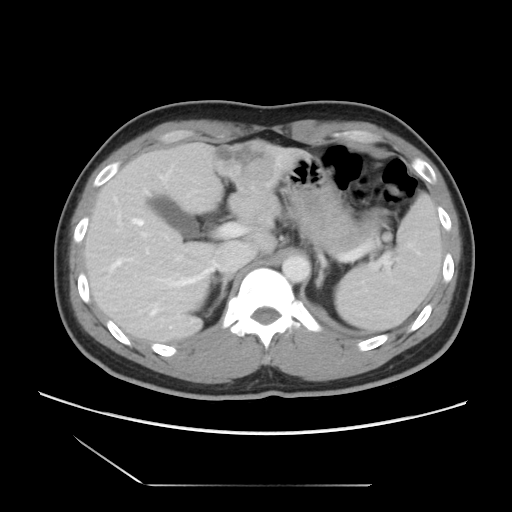 CT slice
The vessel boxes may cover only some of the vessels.
The liver tumor is at bbox=[214, 142, 277, 196]. 4 hepatic vessel regions are located at bbox=[152, 310, 154, 313]; bbox=[133, 219, 142, 224]; bbox=[177, 277, 199, 284]; bbox=[113, 261, 120, 267].